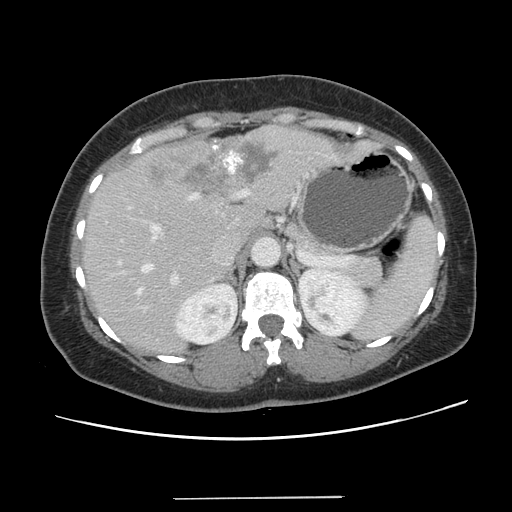

Abdomen, CT image
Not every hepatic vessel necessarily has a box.
Liver tumor = x1=145, y1=141, x2=276, y2=194.
Hepatic vessel = x1=151, y1=225, x2=160, y2=239; x1=128, y1=207, x2=130, y2=208; x1=189, y1=194, x2=197, y2=199; x1=118, y1=261, x2=120, y2=264; x1=142, y1=264, x2=152, y2=271; x1=238, y1=190, x2=248, y2=196; x1=137, y1=288, x2=142, y2=293; x1=171, y1=276, x2=177, y2=283.